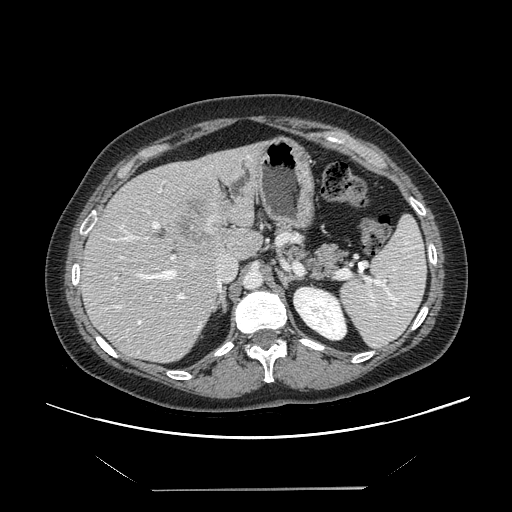 Abdomen; Image size 512x512; CT image
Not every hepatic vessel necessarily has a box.
The liver tumor lies within [166,190,221,247]. 14 hepatic vessel regions are bounded by [136,269,176,279], [177,293,185,299], [144,237,147,239], [152,221,159,228], [171,256,175,260], [120,257,123,258], [192,264,193,266], [159,189,160,191], [107,226,137,240], [112,305,122,308], [138,320,140,323], [216,252,235,283], [146,211,148,212], [114,277,116,278].